FLAIR MRI.
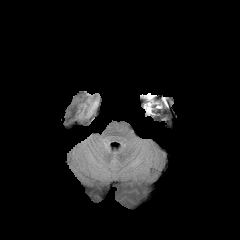
T1-weighted MRI.
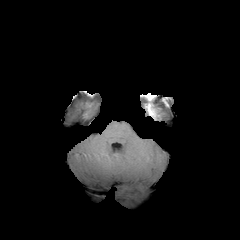
Post-contrast T1-weighted MR image.
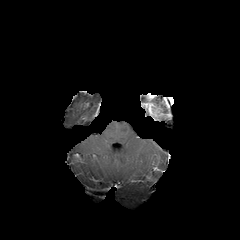
T2-weighted magnetic resonance.
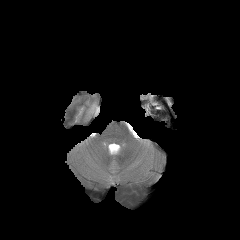
Head.
edema:
  - x1=144, y1=96, x2=161, y2=113